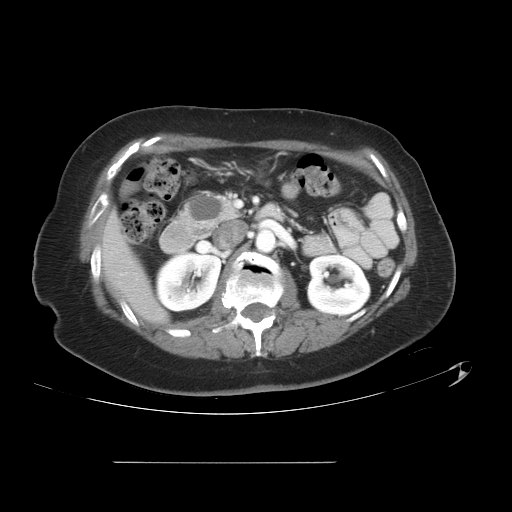 Computed tomography
Pancreatic tumor: bounding box l=190, t=195, r=222, b=219.
Pancreas: bounding box l=179, t=190, r=241, b=231.